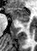
MRI
anterior_hippocampus:
  - 5 8 29 22
posterior_hippocampus:
  - 24 25 26 26